FLAIR MR.
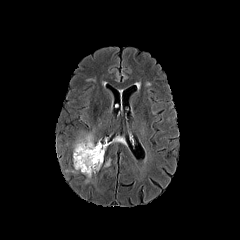
T1-weighted magnetic resonance.
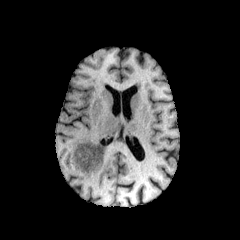
Post-contrast T1-weighted MR.
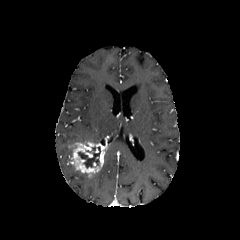
T2-weighted MRI.
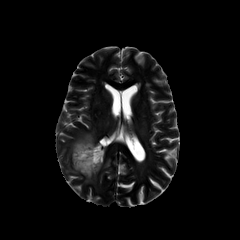
240x240 px
2 edema regions appear at 66:164:95:183, 69:131:94:148. The non-enhancing tumor core is at 78:152:99:168. The enhancing tumor is at 70:141:107:177.